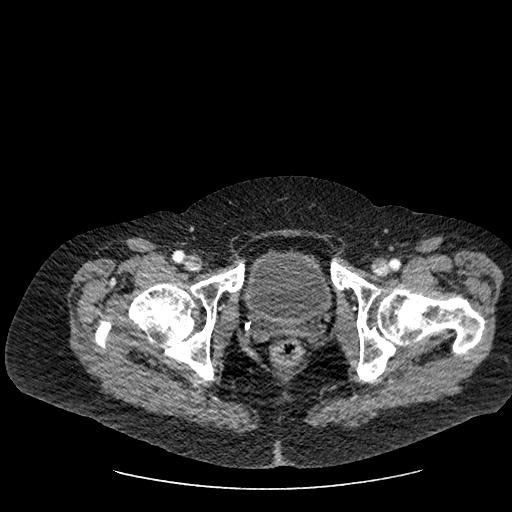

CT image. Image size 512x512. The urinary bladder is located at bbox(239, 249, 332, 328).